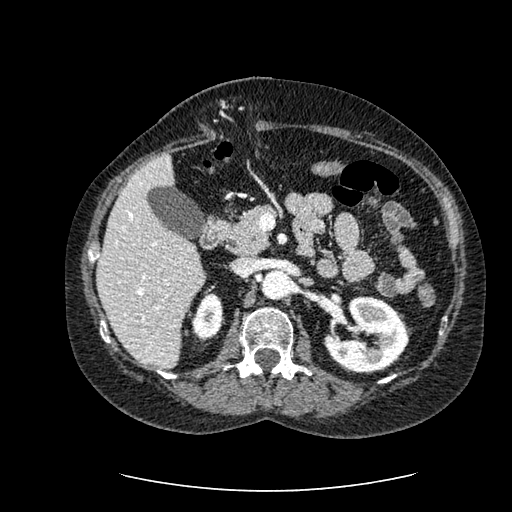

CT slice
The liver appears at (left=97, top=156, right=204, bottom=367). 2 kidney regions are bounded by (left=193, top=294, right=221, bottom=338), (left=324, top=297, right=407, bottom=371).